CT scan slice, Slice index 628
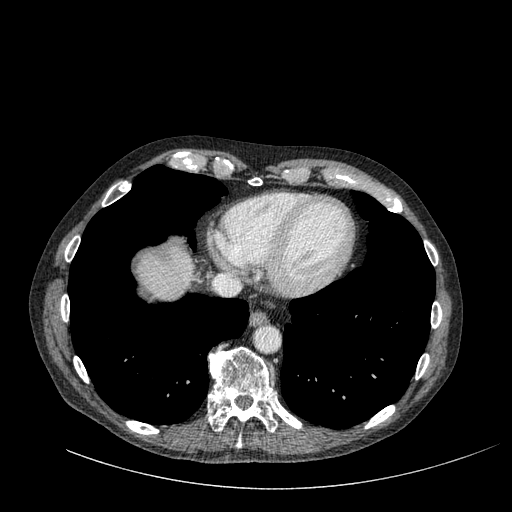
The liver is located at <bbox>137, 246, 192, 301</bbox>.